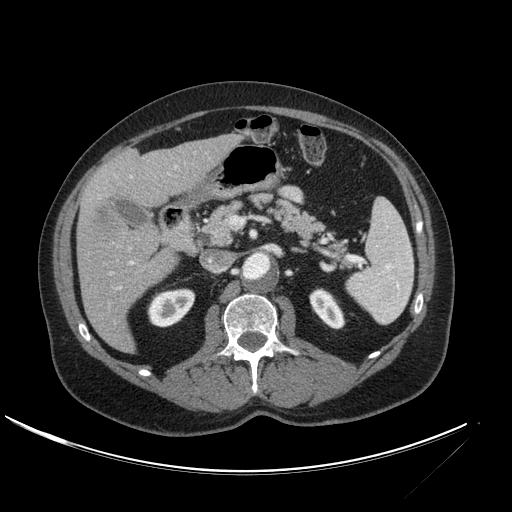
CT slice, Abdomen
2 kidney regions are located at box(149, 290, 193, 325); box(310, 290, 343, 327). The liver is located at box(77, 133, 242, 353). The hepatic lesion is located at box(82, 192, 123, 243).